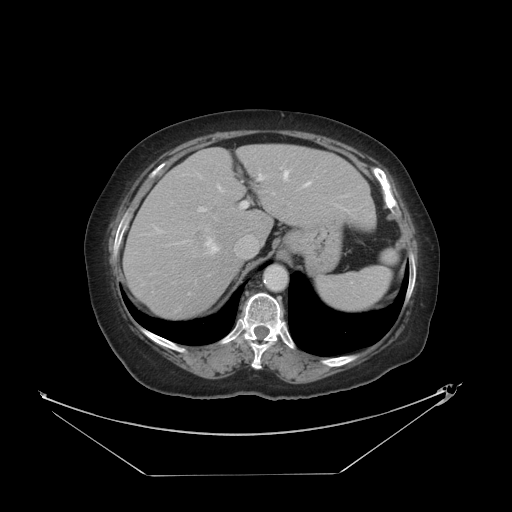

Abdomen | CT scan slice
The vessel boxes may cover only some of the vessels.
5 hepatic vessel regions are located at [281,167,288,179], [258,174,259,178], [155,228,161,232], [240,202,247,207], [205,239,218,252].